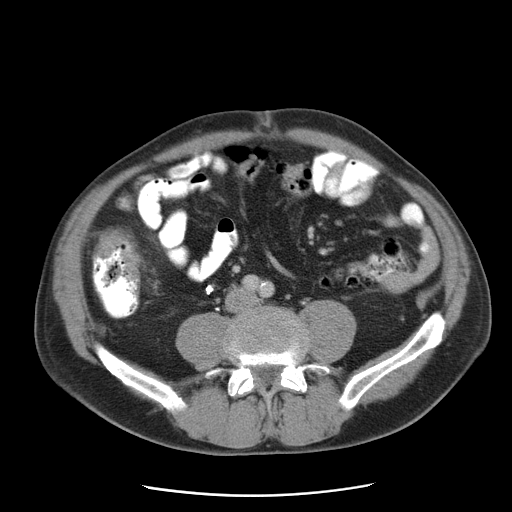

CT slice
Colon tumor: bounding box 96 230 140 281.